Brain, Image size 240x240, Field of view 240x240 mm
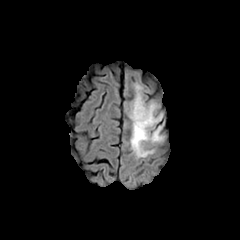
FLAIR magnetic resonance.
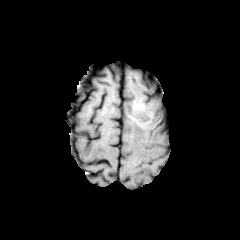
T1-weighted MR of the same slice.
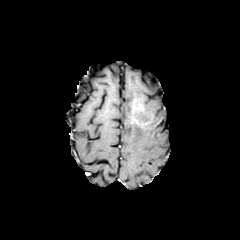
Post-contrast T1-weighted MR image of the same slice.
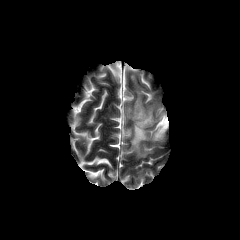
T2-weighted magnetic resonance of the same slice.
The non-enhancing tumor core is located at rect(131, 99, 149, 128). The edema lies within rect(128, 83, 164, 157).